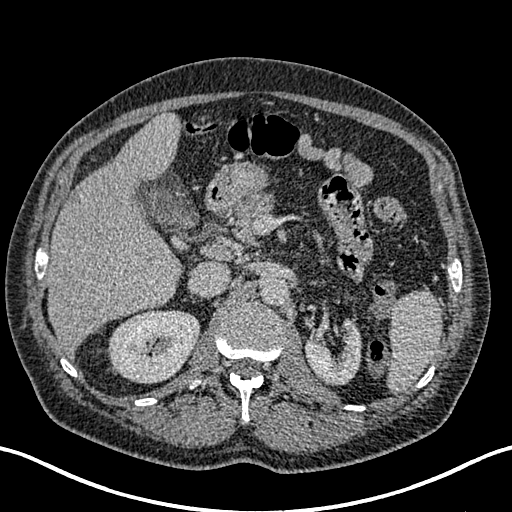
CT slice
Annotated regions:
• hepatic lesion: bbox(59, 290, 69, 302); bbox(60, 316, 72, 322)
• liver: bbox(48, 114, 180, 353)
• kidney: bbox(305, 321, 360, 383); bbox(109, 311, 198, 382)